Slice index 594; Field of view 403 mm wide, 0.70 mm slice spacing; CT scan slice
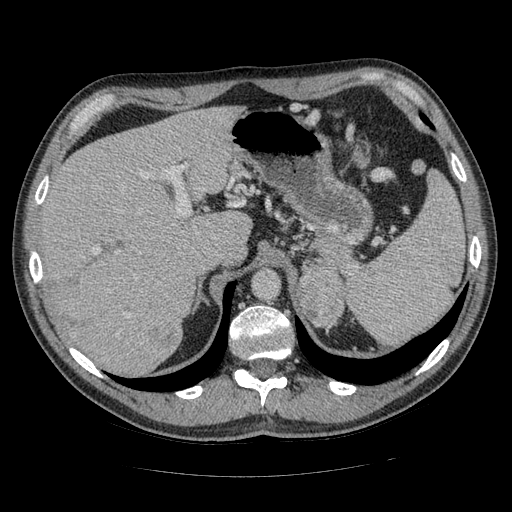
pancreas:
  - region(298, 299, 310, 320)
  - region(301, 238, 352, 276)
  - region(333, 296, 343, 322)
pancreatic_tumor:
  - region(297, 270, 342, 326)